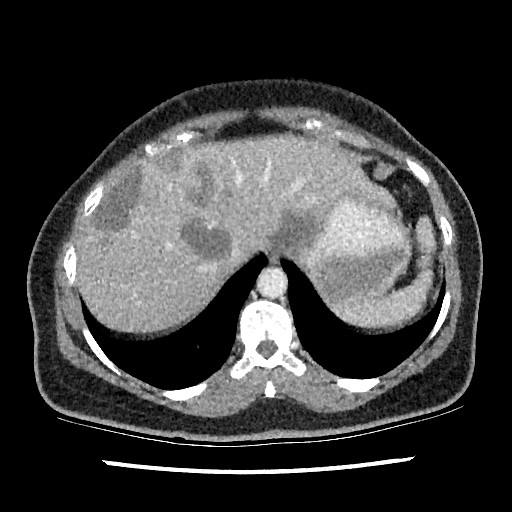
CT image | 512x512
Findings:
* liver: 76:135:394:332
* hepatic lesion: 159:151:181:170, 190:167:214:205, 95:171:143:230, 180:219:231:259, 268:211:312:244